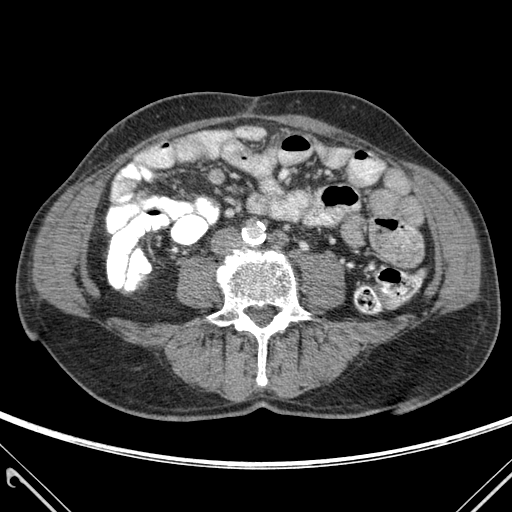 Image size 512x512; CT
Bone — <box>207,250,309,385</box>.